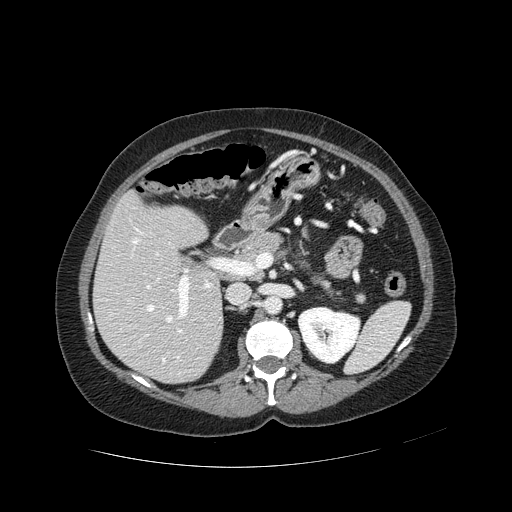 CT scan slice. Abdomen.
{"pancreas": ["252, 271, 261, 278", "239, 233, 282, 265"], "pancreatic_tumor": ["256, 235, 277, 251"]}